FLAIR MR.
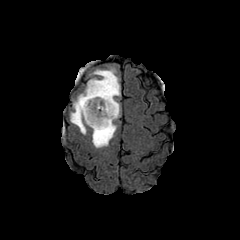
T1-weighted magnetic resonance.
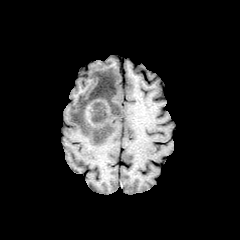
Post-contrast T1-weighted magnetic resonance.
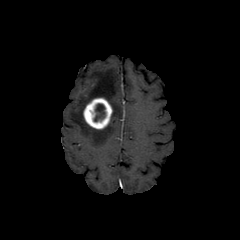
T2-weighted MR.
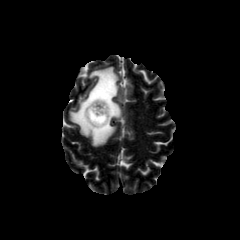
Head
{"enhancing_tumor": ["<box>83,97,112,129</box>"], "edema": ["<box>69,66,121,148</box>"], "non-enhancing_tumor_core": ["<box>94,104,104,121</box>"]}